CT image | 512x512 | Abdomen

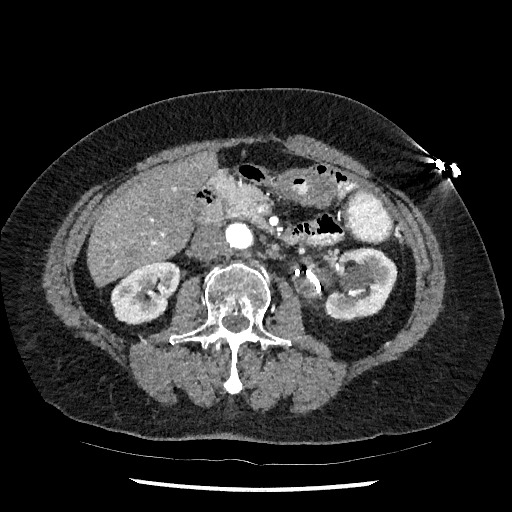
Liver = (87,151,217,287).
Kidney = (326,249,396,319), (111,262,179,323).